Liver; Computed tomography; Image size 512x512 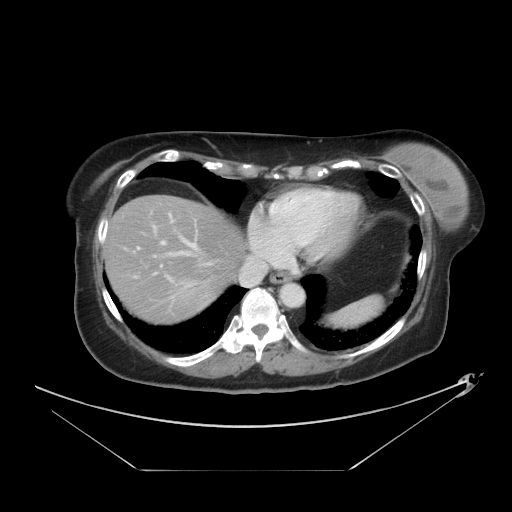

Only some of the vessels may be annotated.
liver_tumor:
  - bbox=[178, 278, 213, 311]
hepatic_vessel:
  - bbox=[167, 277, 171, 280]
  - bbox=[207, 263, 209, 264]
  - bbox=[240, 259, 265, 285]
  - bbox=[171, 219, 172, 221]
  - bbox=[135, 276, 136, 277]
  - bbox=[252, 241, 267, 257]
  - bbox=[182, 238, 197, 249]
  - bbox=[154, 227, 155, 230]
  - bbox=[169, 213, 170, 217]
  - bbox=[161, 241, 164, 244]
  - bbox=[169, 251, 189, 255]